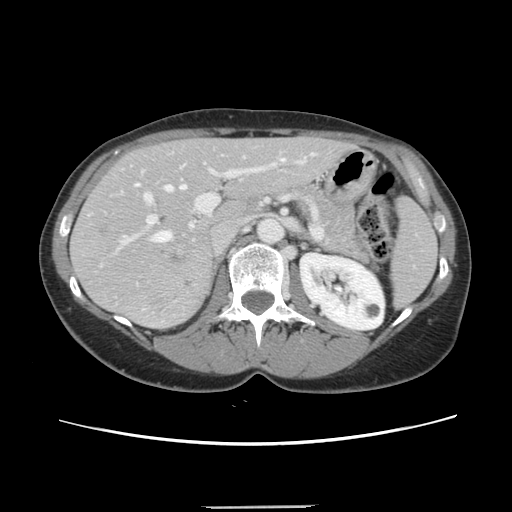

CT image, Image size 512x512
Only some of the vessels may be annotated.
[15/17] hepatic vessel: region(180, 164, 183, 167); region(281, 158, 284, 162); region(297, 157, 305, 163); region(270, 163, 275, 166); region(189, 223, 192, 226); region(119, 236, 133, 247); region(152, 230, 170, 241); region(144, 192, 151, 202); region(135, 184, 139, 185); region(195, 193, 218, 215); region(165, 185, 171, 190); region(180, 185, 184, 188); region(147, 214, 155, 225); region(209, 169, 215, 173); region(225, 167, 265, 176)